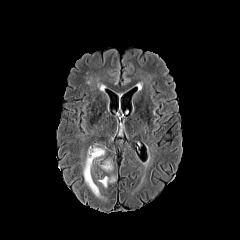
FLAIR magnetic resonance.
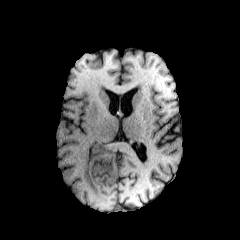
T1-weighted MR image.
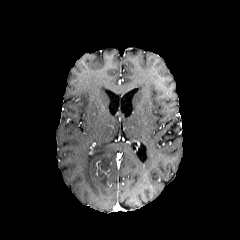
Post-contrast T1-weighted MR image.
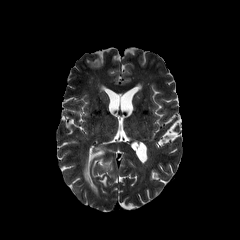
T2-weighted magnetic resonance.
Non-enhancing tumor core at {"x1": 102, "y1": 160, "x2": 111, "y2": 170}.
Edema at {"x1": 81, "y1": 146, "x2": 104, "y2": 195}, {"x1": 97, "y1": 176, "x2": 116, "y2": 188}.